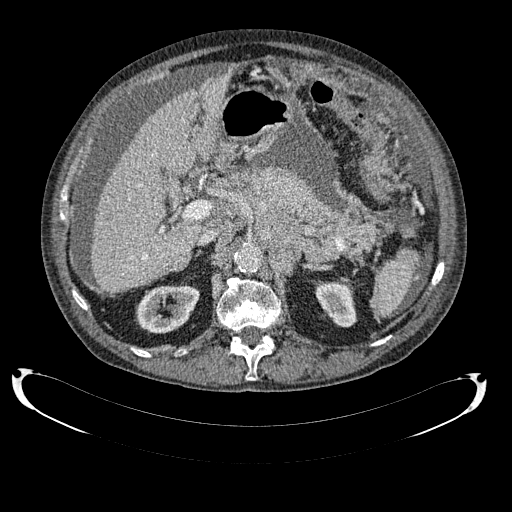 Computed tomography, Abdomen
Segmented structures:
- kidney: 316, 282, 355, 326; 137, 286, 199, 332
- liver: 91, 73, 231, 293